Abdomen | CT scan slice | Slice 475 of 624
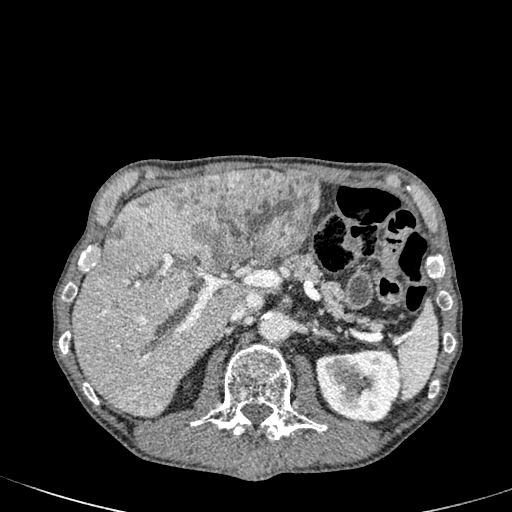
Liver: bounding box 72:186:246:416.
Kidney: bounding box 315:351:404:420.
Hepatic lesion: bounding box 165:169:319:270, 108:226:122:238, 140:196:151:207.